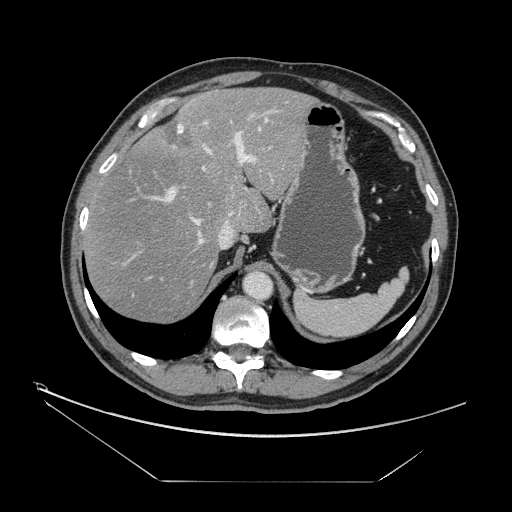
512x512 px, Computed tomography
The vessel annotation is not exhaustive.
{"hepatic_vessel": ["box=[198, 233, 200, 234]", "box=[205, 147, 210, 153]", "box=[203, 167, 204, 169]", "box=[265, 118, 267, 121]", "box=[258, 127, 260, 129]", "box=[162, 188, 174, 201]", "box=[204, 122, 206, 123]", "box=[233, 132, 255, 162]", "box=[194, 219, 199, 223]", "box=[226, 222, 227, 224]", "box=[199, 239, 202, 242]"], "liver_tumor": ["box=[166, 122, 194, 151]"]}